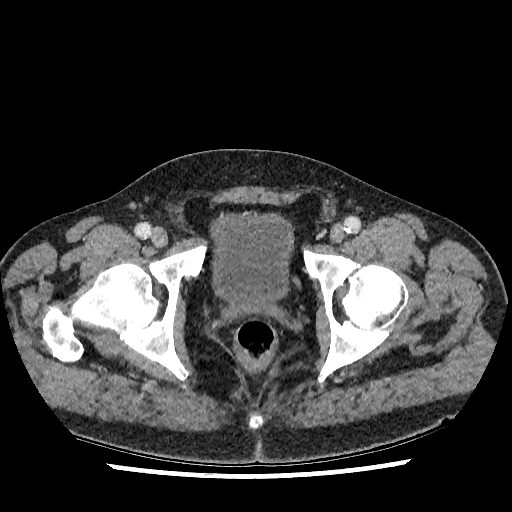 Pelvis; Image size 512x512; CT scan slice
The urinary bladder appears at box(210, 211, 294, 309).